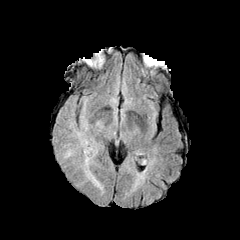
FLAIR magnetic resonance.
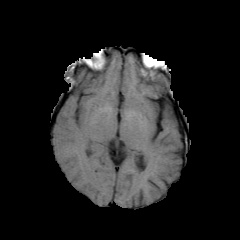
Same slice, T1-weighted magnetic resonance.
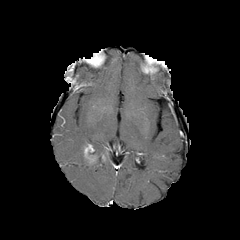
Post-contrast T1-weighted MR.
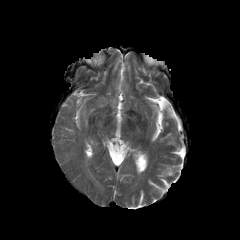
T2-weighted MR image.
Head. Image size 240x240.
Edema — <box>75,134,103,190</box>, <box>82,122,89,131</box>.